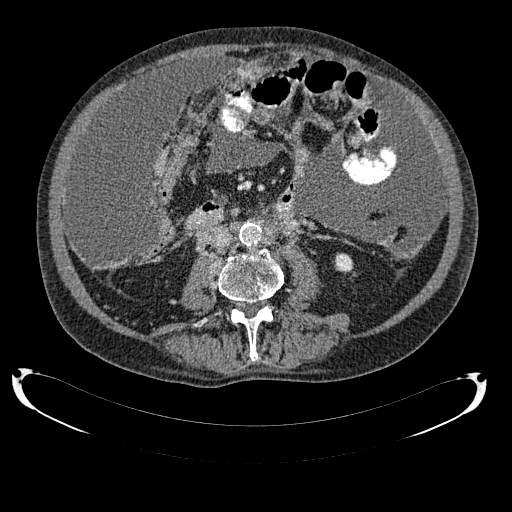
Computed tomography.
Kidney = [x1=336, y1=254, x2=352, y2=271].